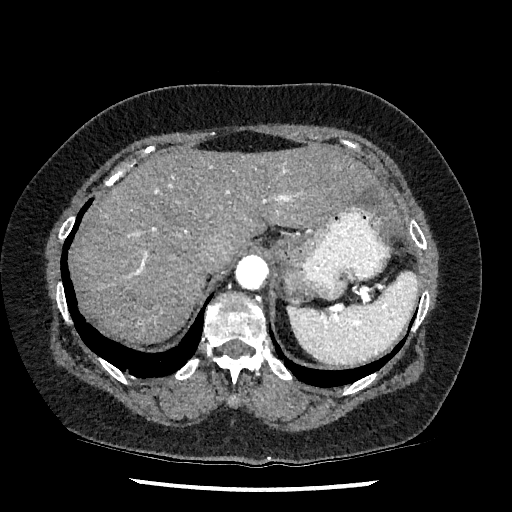
CT scan slice; 512x512
focal_liver_lesion:
  - {"x1": 353, "y1": 188, "x2": 380, "y2": 206}
liver:
  - {"x1": 72, "y1": 145, "x2": 398, "y2": 342}